FLAIR magnetic resonance.
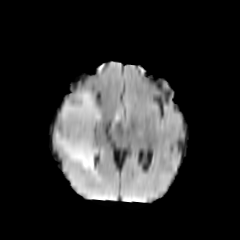
T1-weighted magnetic resonance.
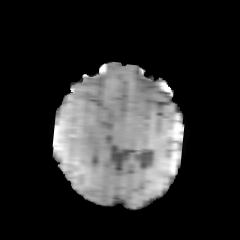
Post-contrast T1-weighted MRI.
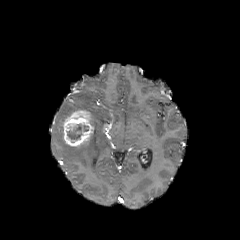
T2-weighted MR image.
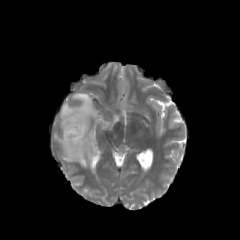
Brain
Enhancing tumor: bounding box 62:109:94:146.
Edema: bounding box 54:93:103:169.
Non-enhancing tumor core: bounding box 67:124:88:141.